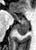
Medial temporal lobe | MRI
Posterior hippocampus — x1=14, y1=23, x2=28, y2=35.
Anterior hippocampus — x1=11, y1=12, x2=28, y2=22.